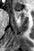

MR
The anterior hippocampus is bounded by l=16, t=11, r=19, b=11.